CT image; 512x512; Slice 9 of 73

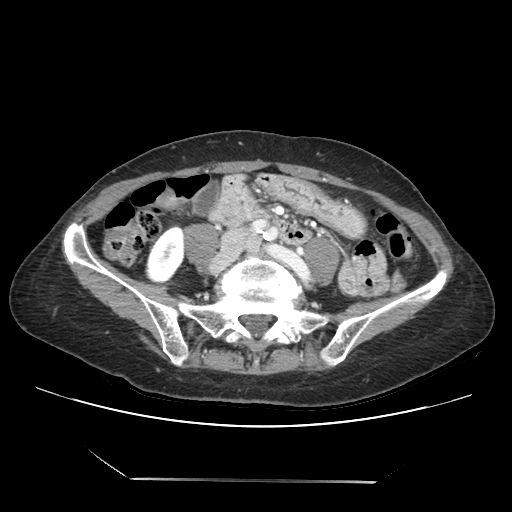
Pancreas: bounding box rect(211, 174, 268, 227).